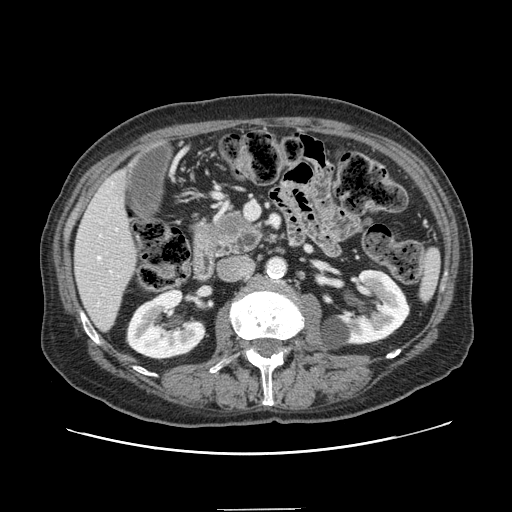

CT. The pancreatic tumor is located at (215,214,243,239). The pancreas is at (212,206,263,256).